Slice 20 of 41. MRI. Field of view 36x42 mm. Hippocampus.
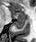

Anterior hippocampus: bounding box 12:11:25:20.
Posterior hippocampus: bounding box 12:21:24:28.